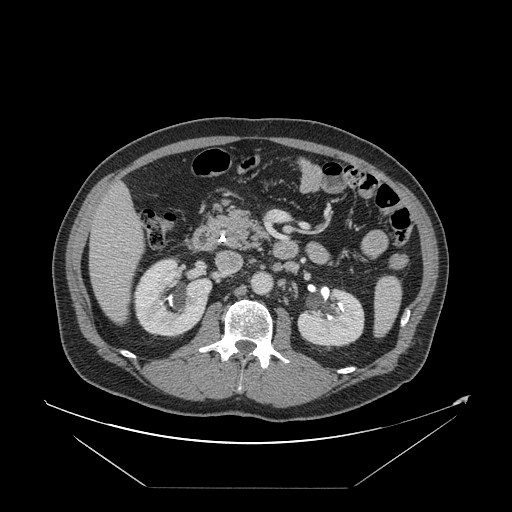 Image size 512x512 | CT

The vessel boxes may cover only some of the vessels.
Annotated regions:
* hepatic vessel: region(107, 245, 108, 247)